Field of view 370 mm wide, 0.70 mm slice spacing | Computed tomography | Image size 512x512 | Abdomen 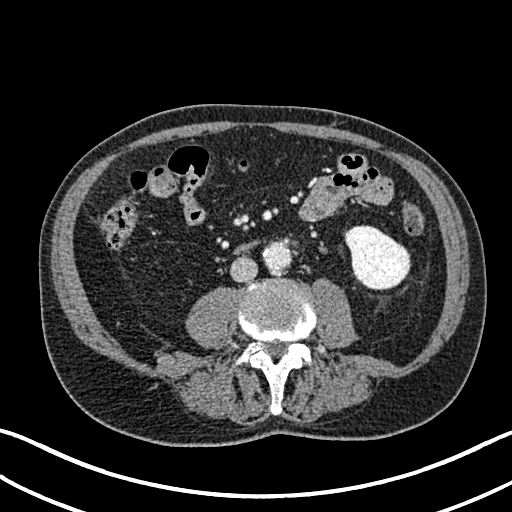

kidney:
  - left=346, top=226, right=409, bottom=288